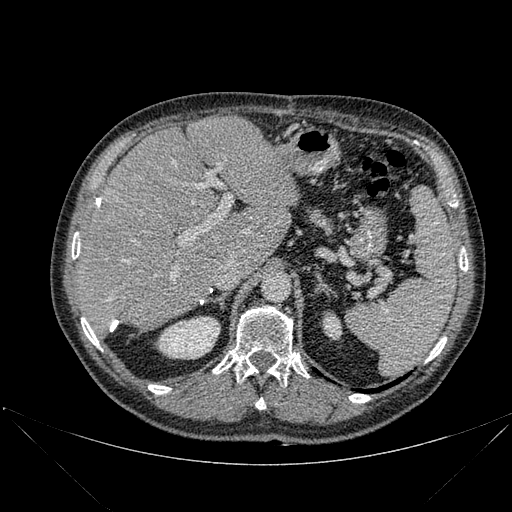
Computed tomography
Liver = box=[76, 116, 297, 338].
Kidney = box=[159, 317, 219, 358]; box=[323, 316, 341, 338].
Bone = box=[212, 307, 308, 383]; box=[148, 385, 170, 394]; box=[426, 337, 446, 361]; box=[81, 317, 99, 347]; box=[349, 394, 370, 403]; box=[459, 256, 467, 271]; box=[255, 398, 265, 409]; box=[72, 235, 79, 258].
Lung = box=[365, 378, 402, 392].